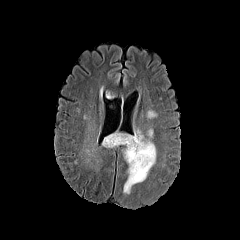
FLAIR MR.
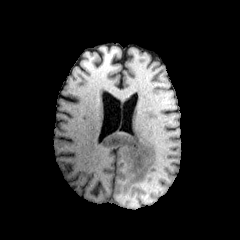
T1-weighted MR.
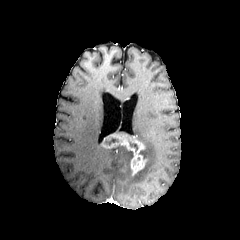
Post-contrast T1-weighted MR image.
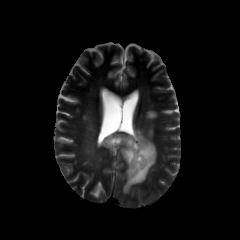
T2-weighted MRI.
<segmentation>
  <edema>bbox=[144, 109, 158, 119]; bbox=[121, 126, 156, 193]</edema>
  <enhancing_tumor>bbox=[101, 131, 148, 175]</enhancing_tumor>
</segmentation>